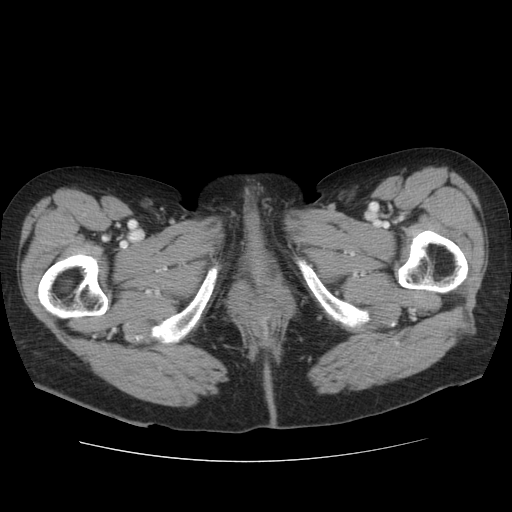

CT image. 4 bone regions are bounded by x1=33 y1=252 x2=107 y2=320, x1=399 y1=229 x2=475 y2=300, x1=296 y1=258 x2=371 y2=331, x1=135 y1=264 x2=218 y2=346.